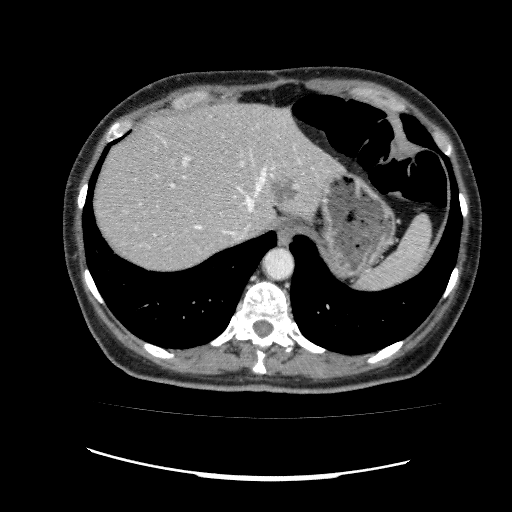
Computed tomography
{"liver": ["<box>94,101,344,272</box>"], "focal_liver_lesion": ["<box>270,178,297,204</box>"]}